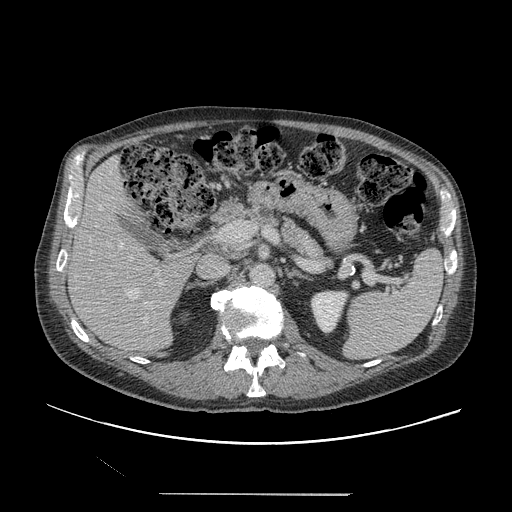
512x512 px; CT image

pancreas:
  - region(246, 203, 333, 269)